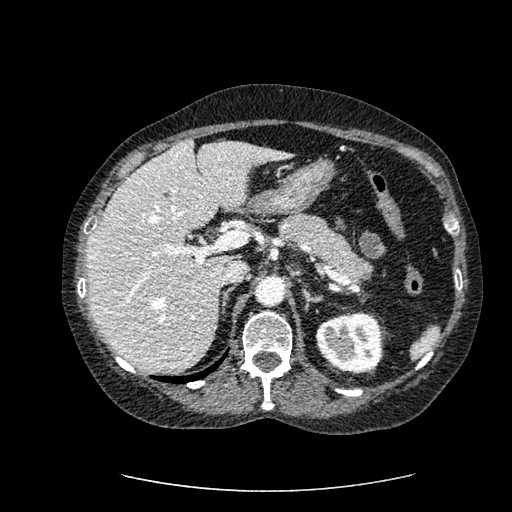

Liver. CT slice. Findings:
- focal liver lesion: [x1=163, y1=191, x2=170, y2=199]
- kidney: [x1=316, y1=313, x2=381, y2=372]
- liver: [x1=87, y1=139, x2=295, y2=371]